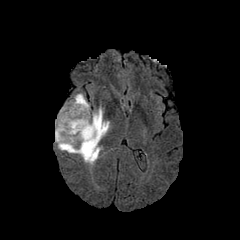
FLAIR MR.
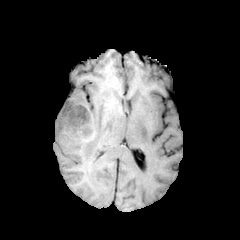
T1-weighted magnetic resonance of the same slice.
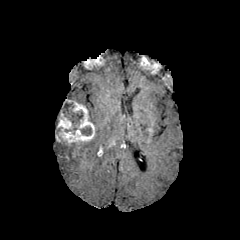
Post-contrast T1-weighted MR.
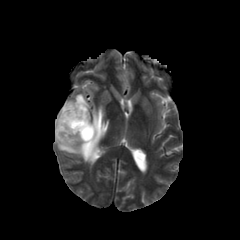
T2-weighted MR.
240x240 px.
The enhancing tumor is located at <box>55,102,94,143</box>. 3 non-enhancing tumor core regions are bounded by <box>64,111,82,133</box>, <box>80,126,93,136</box>, <box>62,102,73,114</box>. The edema appears at <box>55,93,110,166</box>.